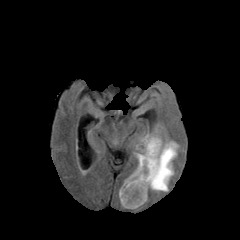
FLAIR MR image.
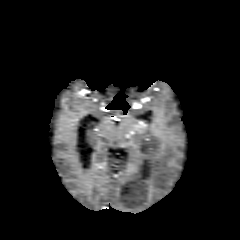
T1-weighted MR image.
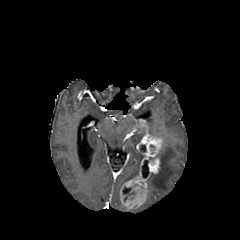
Same slice, post-contrast T1-weighted MR.
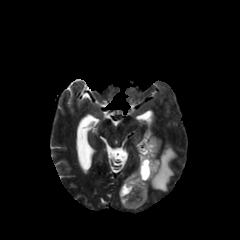
T2-weighted MR.
240x240 px
2 edema regions are bounded by [124,152,143,182], [148,142,178,192]. 3 non-enhancing tumor core regions are bounded by [122,186,131,194], [142,160,148,178], [138,145,146,153]. The enhancing tumor is at [119,133,162,209].